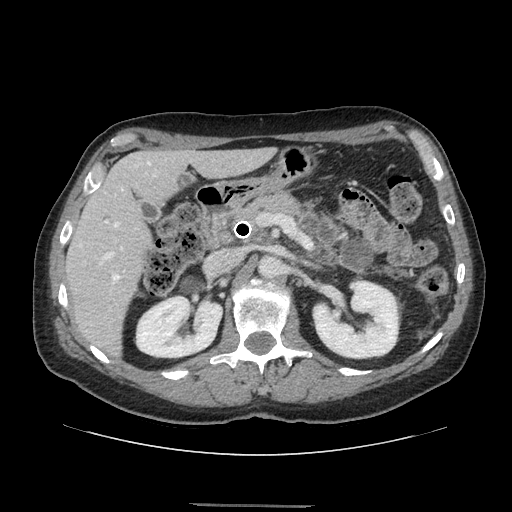 CT scan slice | 512x512 px
{
  "pancreas": [
    "236:194:299:226"
  ]
}